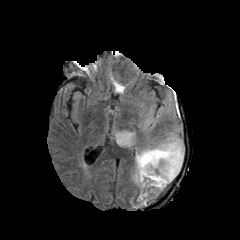
FLAIR MR.
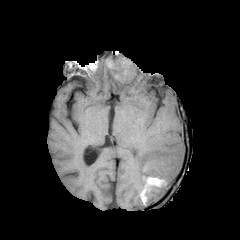
T1-weighted MR image of the same slice.
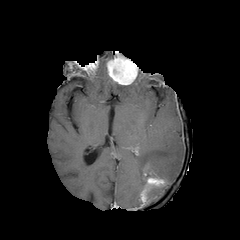
Post-contrast T1-weighted MRI.
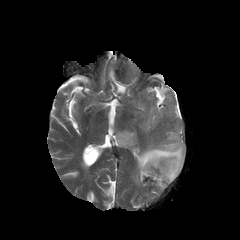
T2-weighted MR.
240x240
Non-enhancing tumor core at rect(107, 55, 135, 83); rect(145, 171, 168, 187).
Enhancing tumor at rect(108, 67, 135, 84); rect(148, 177, 164, 185).
Edema at rect(134, 131, 184, 195); rect(112, 82, 128, 93); rect(147, 185, 166, 195).